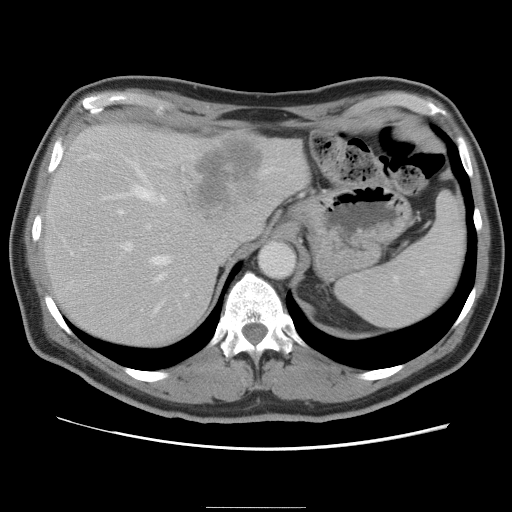 CT slice
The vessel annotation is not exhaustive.
Hepatic vessel — (69,251,72,254), (120,241,132,249), (184,293,187,295), (118,209,122,213), (146,224,149,228), (85,152,98,157), (62,237,63,240), (150,255,169,264), (155,273,163,280), (154,304,160,311), (105,159,164,202).
Liver tumor — (198,138,262,205).